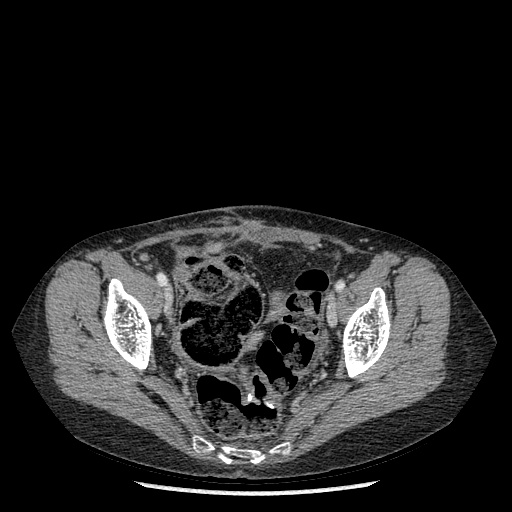 CT scan slice
bone:
  - x1=193 y1=435 x2=290 y2=463
  - x1=104 y1=278 x2=151 y2=370
  - x1=343 y1=287 x2=390 y2=377